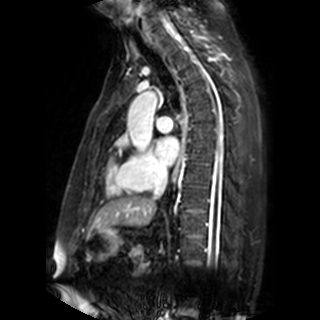 Cardiac, 320x320 px, MRI
Segmented structures:
- left atrium: 155:137:178:165